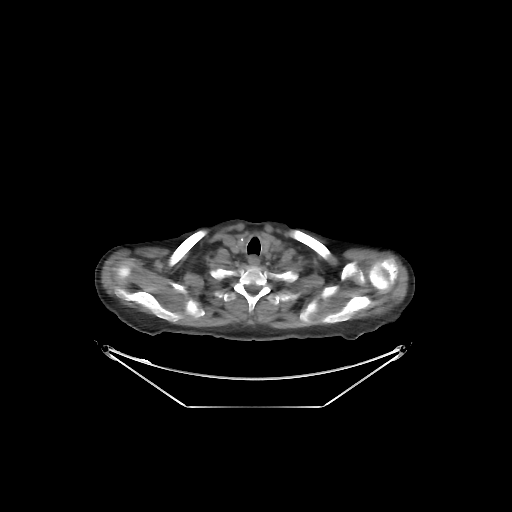
CT image, Chest

Bone: (277,272,291,280), (321,296,374,322), (233,266,270,311), (116,262,182,321), (291,231,329,258), (326,287,336,294), (341,259,397,293), (169,231,205,265), (185,300,203,318), (211,269,232,278).
Lung: (247,237,260,255).